Head, Slice 81/155, Image size 240x240
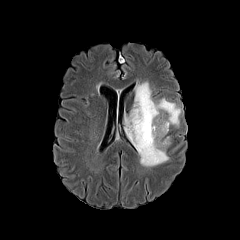
FLAIR MR image.
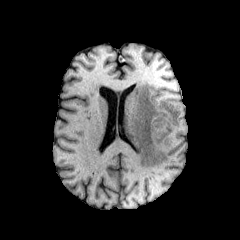
Same slice, T1-weighted magnetic resonance.
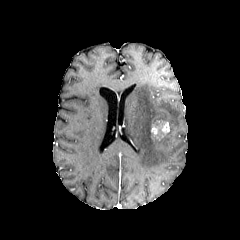
Post-contrast T1-weighted MRI.
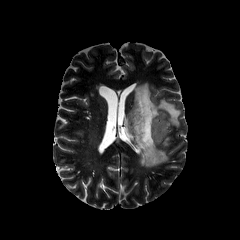
Same slice, T2-weighted MR.
edema: (left=125, top=83, right=180, bottom=167) | enhancing tumor: (left=151, top=121, right=169, bottom=138) | non-enhancing tumor core: (left=154, top=130, right=170, bottom=148), (left=152, top=110, right=169, bottom=127)